512x512; Abdomen; Field of view 355 mm wide, 2.50 mm slice spacing; CT 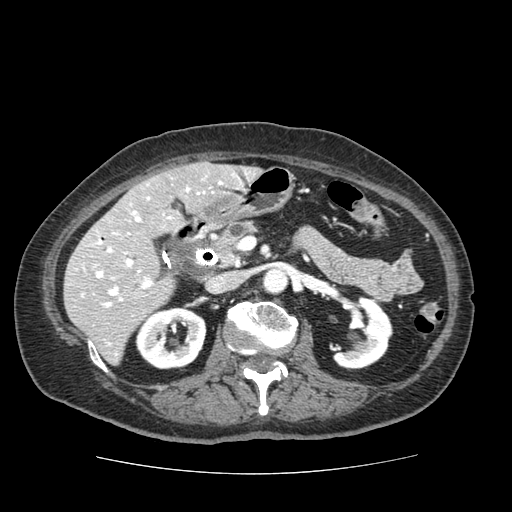

Pancreatic tumor: x1=215 y1=239 x2=231 y2=252.
Pancreas: x1=213 y1=222 x2=255 y2=266.